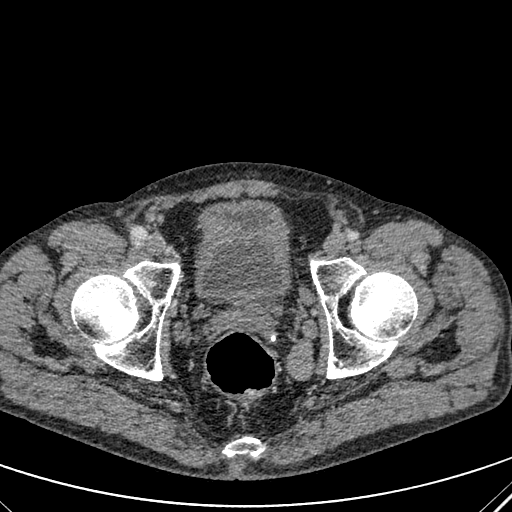

CT image, Pelvis, 512x512
urinary_bladder:
  - box(201, 208, 282, 296)